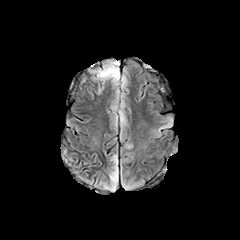
FLAIR MR image.
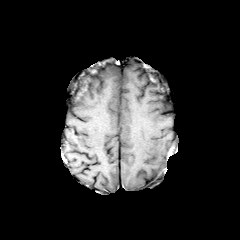
Same slice, T1-weighted MR image.
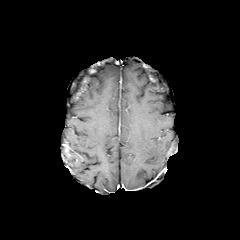
Post-contrast T1-weighted MR of the same slice.
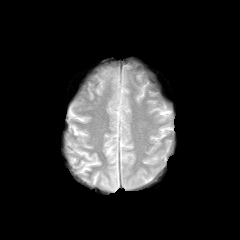
T2-weighted MR image.
The edema is at <bbox>110, 168, 117, 190</bbox>.